FLAIR MR image.
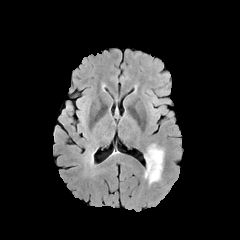
T1-weighted MR image.
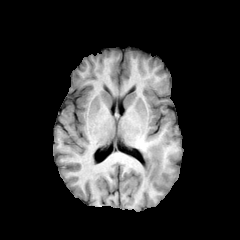
Post-contrast T1-weighted MRI.
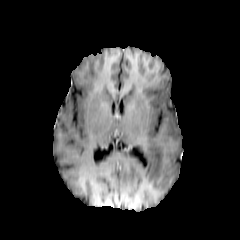
T2-weighted MR.
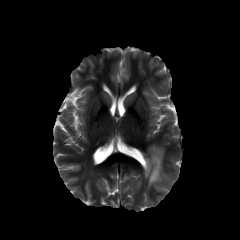
Head | 240x240 px
<segmentation>
  <edema>(144, 144, 164, 185)</edema>
</segmentation>